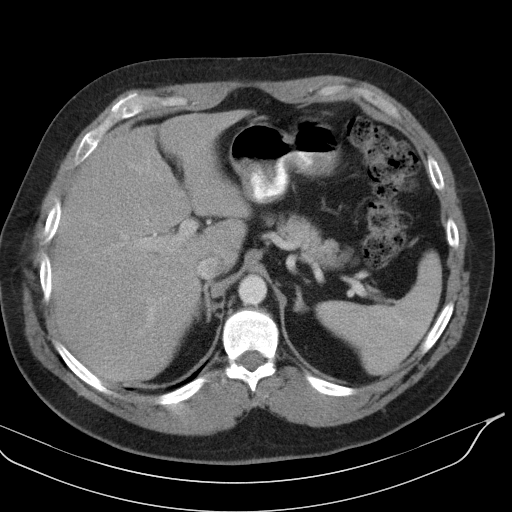
CT scan slice

<segmentation>
  <spleen>[318, 255, 440, 373]</spleen>
</segmentation>